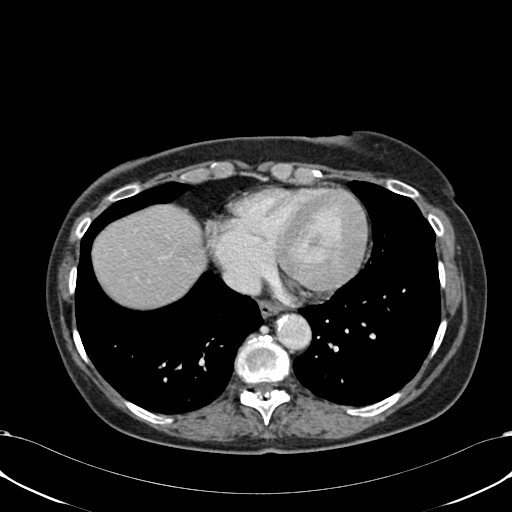

CT image, 512x512 px
Annotated regions:
- liver: 93,205,203,306